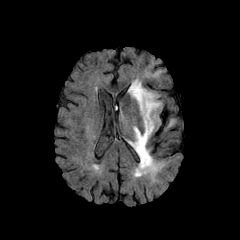
FLAIR MR image.
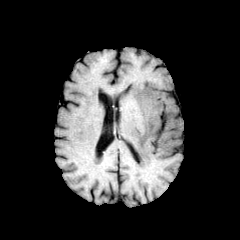
T1-weighted MR of the same slice.
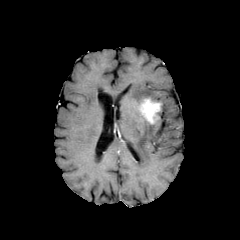
Post-contrast T1-weighted MR image.
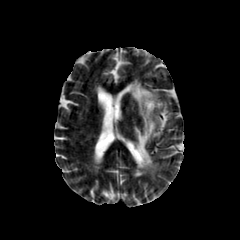
T2-weighted MR image.
Enhancing tumor = x1=139, y1=97, x2=162, y2=124.
Edema = x1=126, y1=79, x2=159, y2=176.